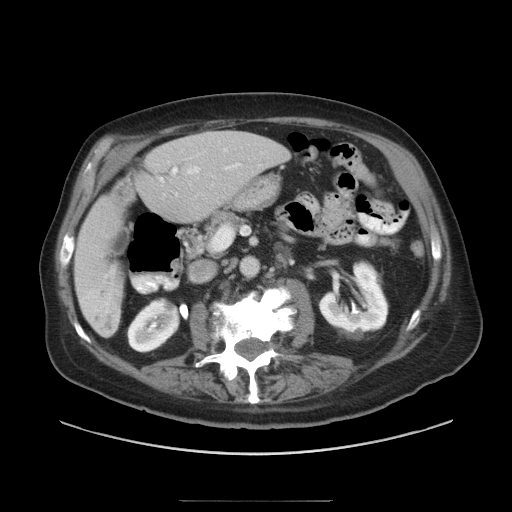

Liver. CT scan slice. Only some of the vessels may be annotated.
The liver tumor is at {"x1": 90, "y1": 314, "x2": 114, "y2": 332}. 7 hepatic vessel regions are bounded by {"x1": 225, "y1": 149, "x2": 227, "y2": 151}, {"x1": 225, "y1": 163, "x2": 241, "y2": 169}, {"x1": 159, "y1": 177, "x2": 163, "y2": 181}, {"x1": 173, "y1": 168, "x2": 177, "y2": 173}, {"x1": 175, "y1": 192, "x2": 177, "y2": 195}, {"x1": 188, "y1": 167, "x2": 199, "y2": 173}, {"x1": 211, "y1": 226, "x2": 232, "y2": 250}.